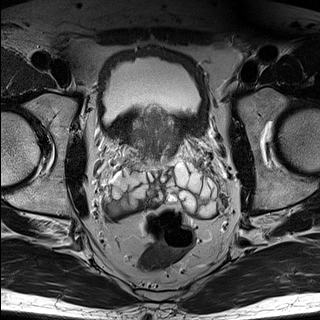
T2-weighted MR image.
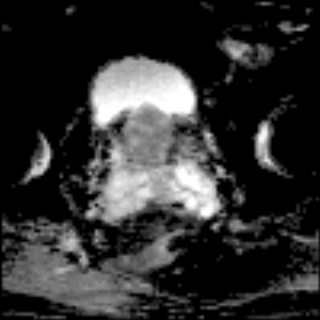
Same slice, ADC MR.
prostate_transition_zone:
  - 127:109:179:174